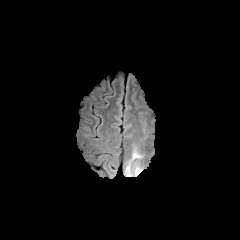
FLAIR MRI.
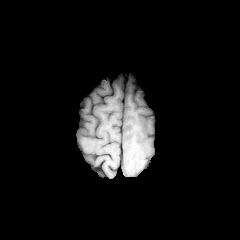
T1-weighted MR image of the same slice.
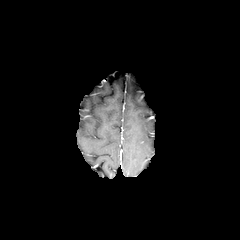
Post-contrast T1-weighted magnetic resonance.
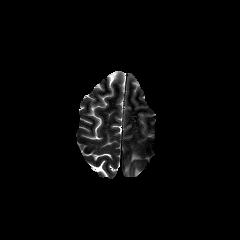
T2-weighted MRI.
Brain.
{
  "edema": [
    "x1=133, y1=167, x2=140, y2=176"
  ]
}